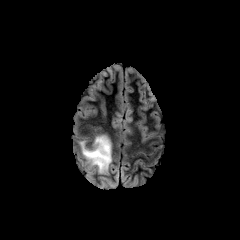
FLAIR magnetic resonance.
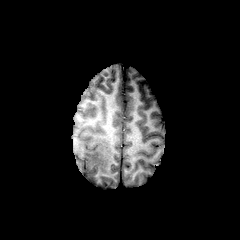
T1-weighted MR image.
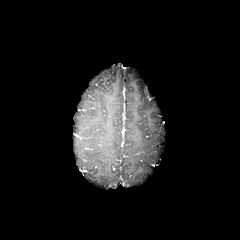
Post-contrast T1-weighted magnetic resonance of the same slice.
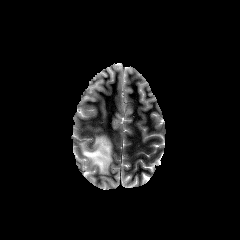
T2-weighted MR image.
Head.
The edema is located at <box>81,135,111,174</box>.